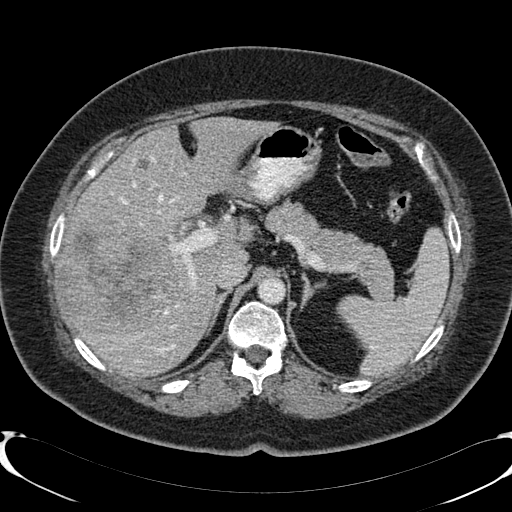

CT image
Segmented structures:
* hepatic lesion: [60, 215, 176, 332], [136, 159, 148, 169]
* liver: [61, 118, 276, 376]